FLAIR MR.
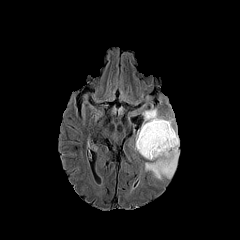
T1-weighted MR.
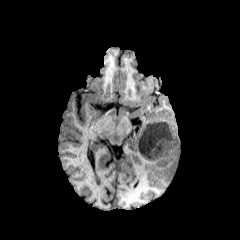
Post-contrast T1-weighted magnetic resonance.
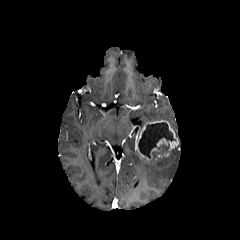
T2-weighted MRI.
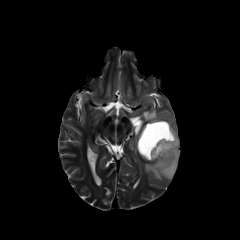
Head
edema: rect(139, 104, 179, 180) | non-enhancing tumor core: rect(151, 145, 169, 157); rect(139, 122, 175, 158) | enhancing tumor: rect(135, 120, 178, 160)